CT slice, Abdomen

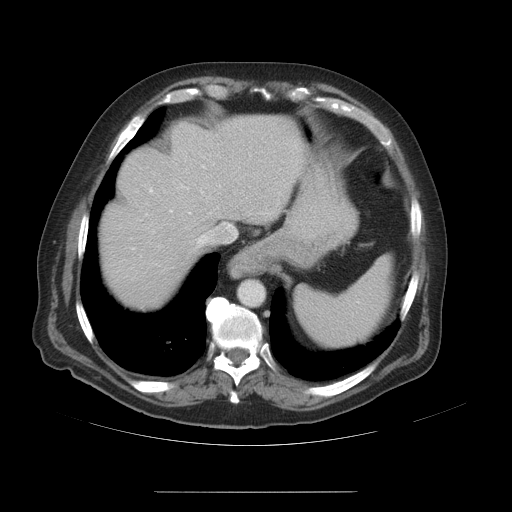
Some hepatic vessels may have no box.
Hepatic vessel = x1=170, y1=210, x2=171, y2=211; x1=211, y1=223, x2=235, y2=243; x1=150, y1=189, x2=151, y2=192; x1=182, y1=185, x2=188, y2=188.